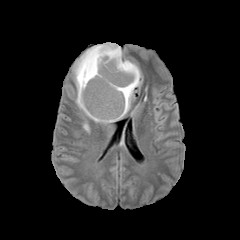
FLAIR MRI.
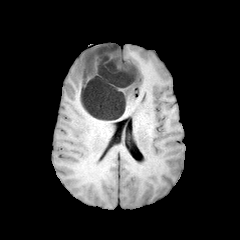
T1-weighted MRI of the same slice.
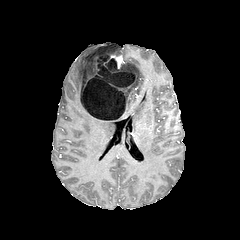
Post-contrast T1-weighted MRI.
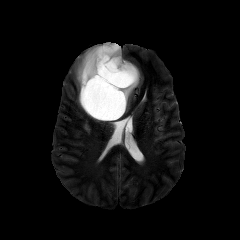
T2-weighted magnetic resonance.
Head.
Edema: 125,60,142,113; 72,46,115,123.
Enhancing tumor: 110,54,124,67.
Non-enhancing tumor core: 80,44,137,120.